CT image 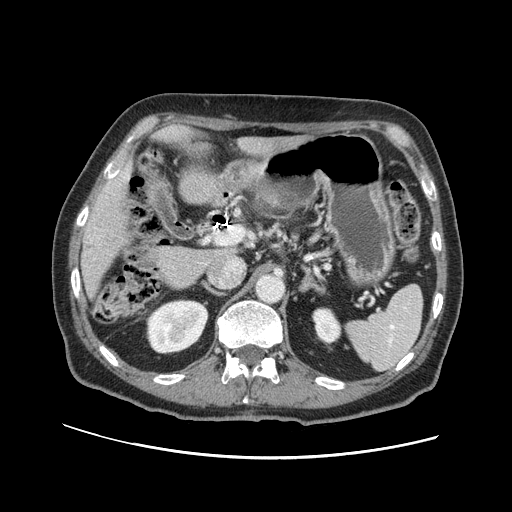
The pancreas appears at box(255, 219, 264, 226).